Computed tomography

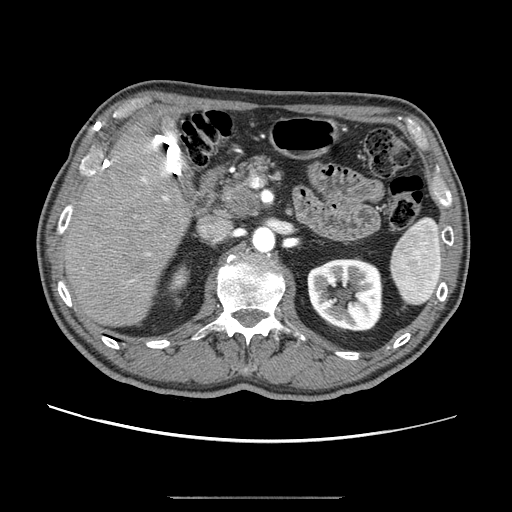 The pancreatic tumor is bounded by <box>223,187,260,215</box>. The pancreas is at <box>222,158,272,216</box>.